Computed tomography; 512x512 px; Lower abdomen

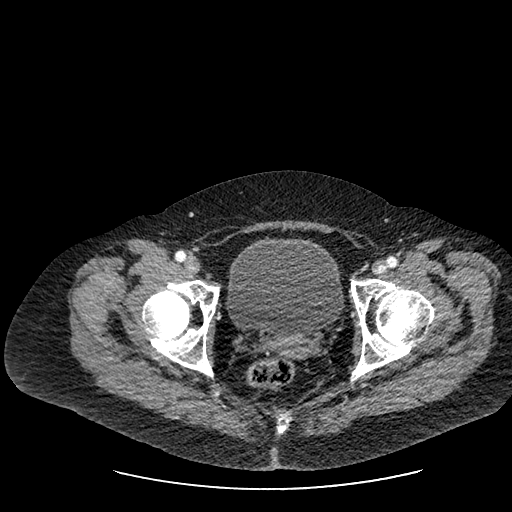 Segmented structures:
* urinary bladder: x1=226 y1=241 x2=342 y2=337